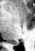
35x51, Magnetic resonance, Medial temporal lobe
The posterior hippocampus lies within 13, 43, 18, 44.